512x512, Abdomen, CT image, Slice index 39

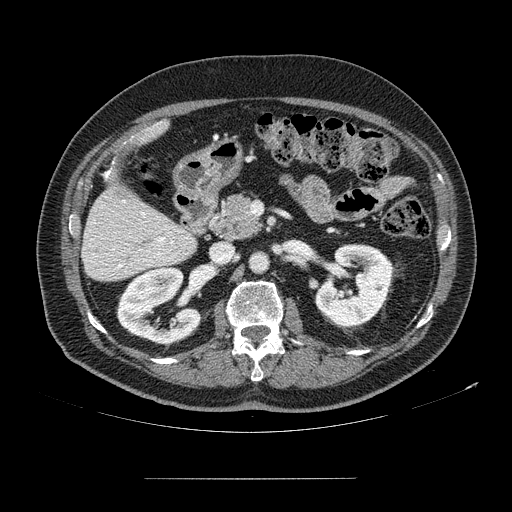
Annotated regions:
• pancreas: left=212, top=193, right=262, bottom=241